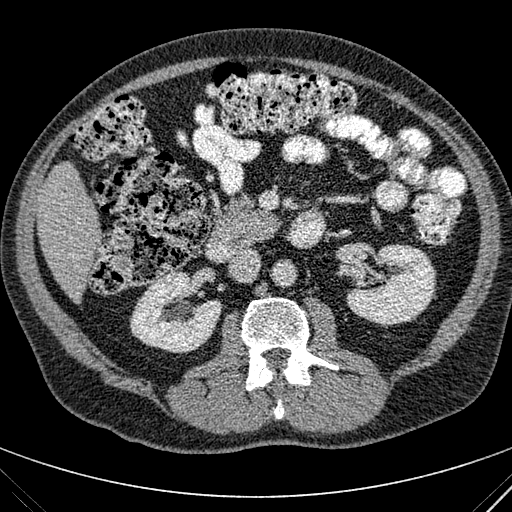 512x512; Computed tomography
• liver: l=36, t=163, r=99, b=303
• kidney: l=131, t=270, r=221, b=352; l=339, t=243, r=434, b=324